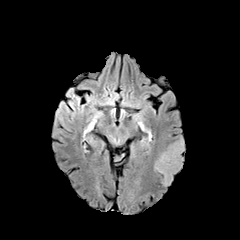
FLAIR magnetic resonance.
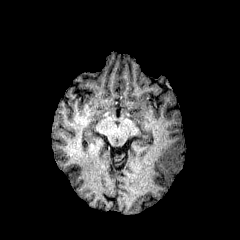
Same slice, T1-weighted magnetic resonance.
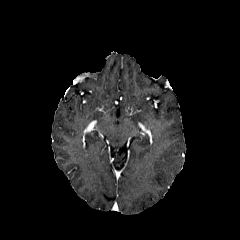
Post-contrast T1-weighted MR image of the same slice.
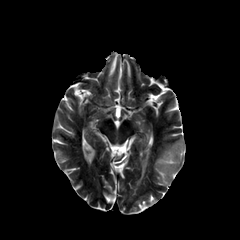
Same slice, T2-weighted MRI.
Image size 240x240
Non-enhancing tumor core at l=171, t=141, r=185, b=154.
Edema at l=153, t=141, r=183, b=187.